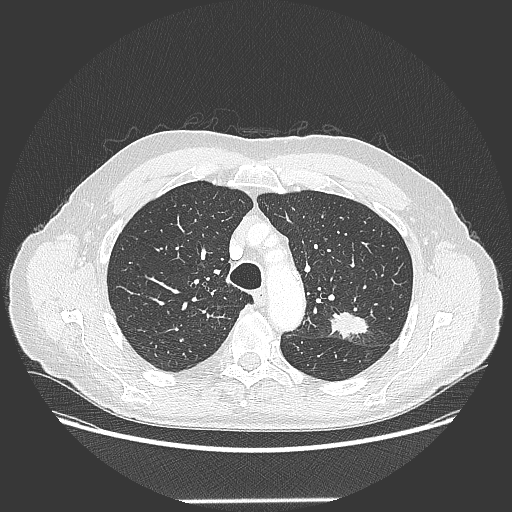 Computed tomography, 512x512
The lung tumor is located at box=[328, 312, 369, 340].